Slice 101/260, CT slice 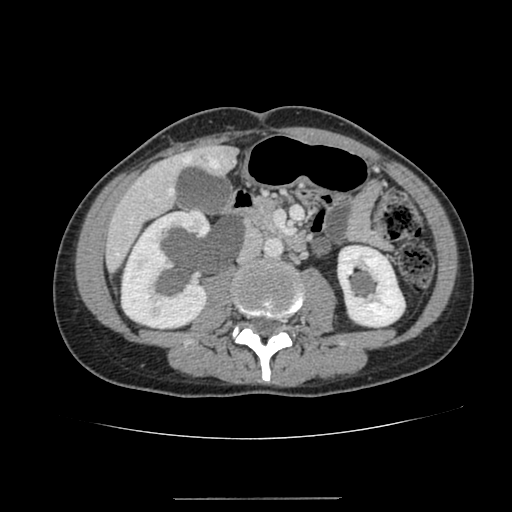
Kidney at l=122, t=211, r=208, b=327; l=338, t=246, r=404, b=326.
Liver at l=106, t=145, r=238, b=273.